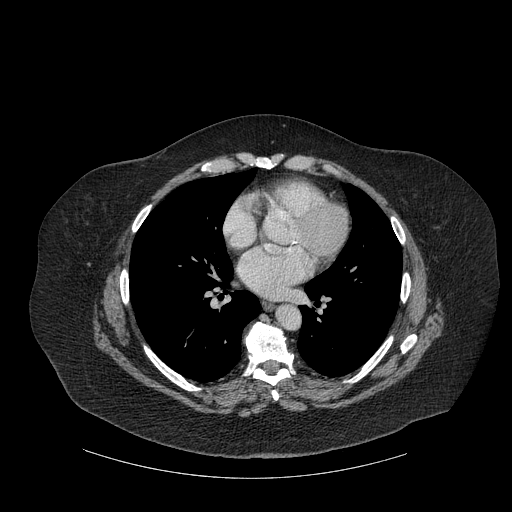

Computed tomography
Lung at (left=130, top=169, right=260, bottom=381), (left=297, top=189, right=401, bottom=376).
Bone at (left=272, top=390, right=278, bottom=400), (left=144, top=346, right=200, bottom=390), (left=401, top=334, right=416, bottom=353), (left=132, top=205, right=151, bottom=231), (left=256, top=158, right=273, bottom=168), (left=244, top=322, right=294, bottom=385), (left=391, top=217, right=405, bottom=243), (left=120, top=270, right=128, bottom=303), (left=401, top=273, right=410, bottom=302), (left=347, top=336, right=392, bottom=382).